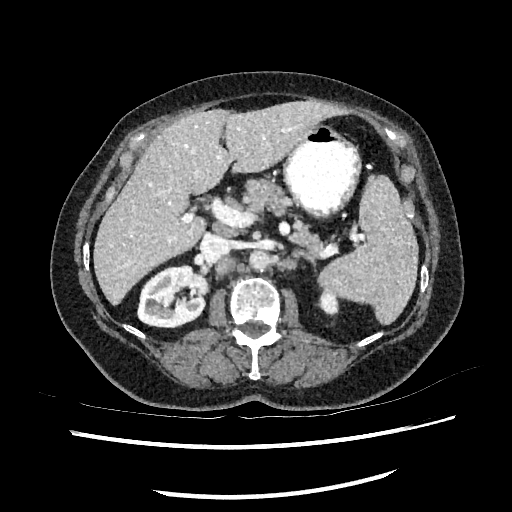 CT scan slice; Image size 512x512; Abdomen
kidney: x1=321 y1=293 x2=336 y2=312, x1=138 y1=266 x2=206 y2=326 | liver: x1=93 y1=100 x2=342 y2=305